Liver | CT scan slice

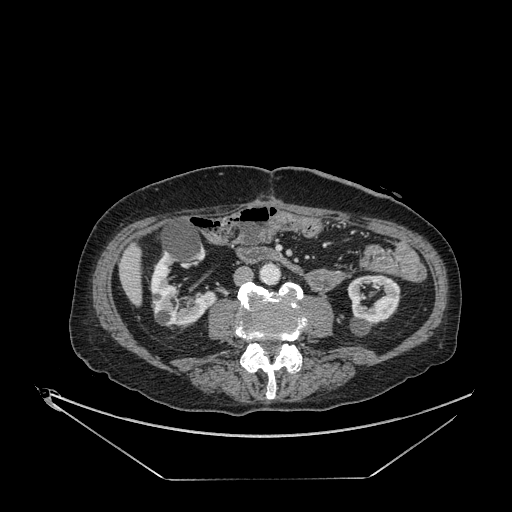

Kidney: bounding box x1=196, y1=248, x2=204, y2=259; x1=348, y1=276, x2=399, y2=324; x1=151, y1=252, x2=215, y2=324.
Liver: bounding box x1=119, y1=244, x2=140, y2=305.